Image size 512x512 | Slice 148/629 | CT image

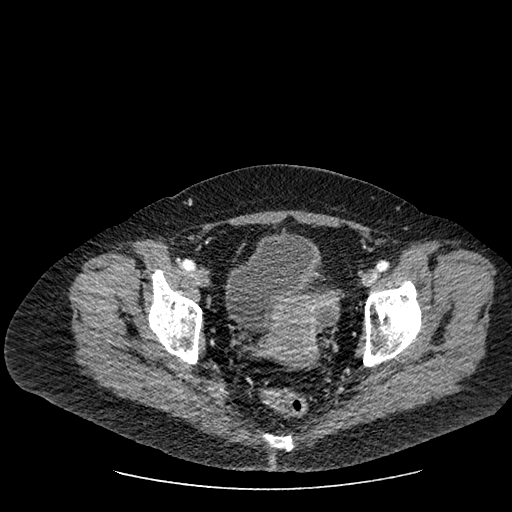 The urinary bladder is at {"x1": 228, "y1": 231, "x2": 315, "y2": 330}.